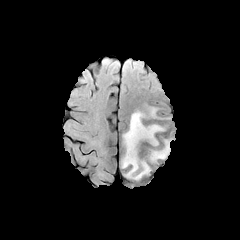
FLAIR MRI.
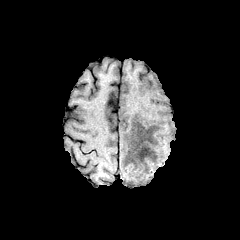
Same slice, T1-weighted magnetic resonance.
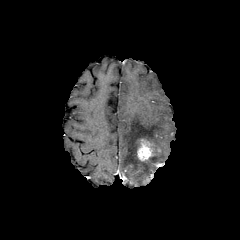
Post-contrast T1-weighted MR.
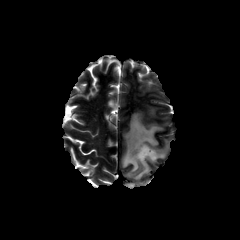
T2-weighted magnetic resonance.
Head
Findings:
• edema: box(122, 113, 171, 180)
• non-enhancing tumor core: box(136, 137, 155, 161)
• enhancing tumor: box(137, 139, 153, 160)